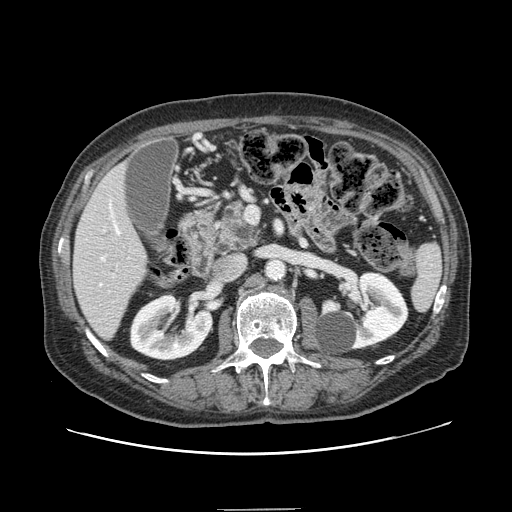 CT scan slice, Abdomen

{"pancreas": ["left=215, top=195, right=259, bottom=253"]}